Abdomen; CT image

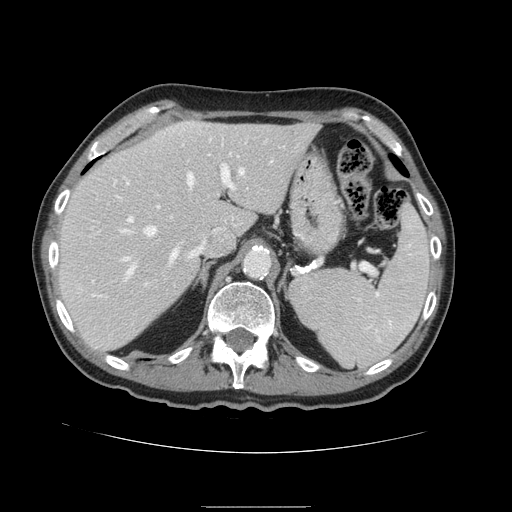 spleen: 290, 205, 429, 367